Field of view 240x240 mm
FLAIR MRI.
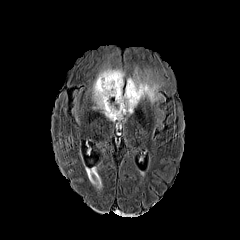
T1-weighted MR image.
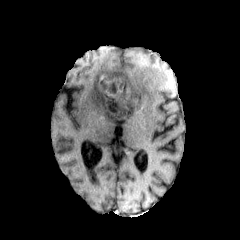
Post-contrast T1-weighted magnetic resonance.
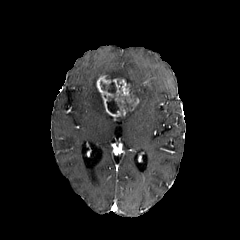
T2-weighted MRI.
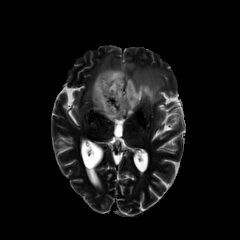
3 edema regions are located at 88,58,125,122; 126,66,168,107; 156,114,164,123. 2 non-enhancing tumor core regions appear at 106,96,119,114; 107,80,116,93. The enhancing tumor is at 96,74,139,119.